Slice index 27, 35x53, MR image 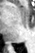 The posterior hippocampus lies within 7,45,11,45.